Image size 512x512 | Slice index 409 | CT slice
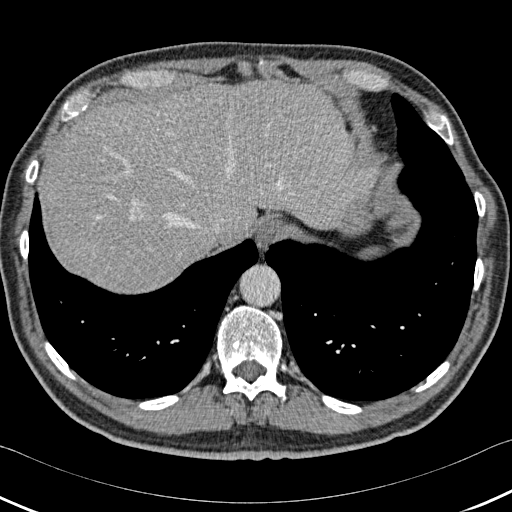
Liver at box=[39, 80, 373, 292].
Lung at box=[264, 93, 478, 404]; box=[28, 192, 259, 400].
Bone at box=[474, 258, 483, 290]; box=[45, 342, 75, 379]; box=[139, 396, 178, 410]; box=[20, 230, 28, 259]; box=[68, 110, 78, 118]; box=[428, 113, 453, 144]; box=[475, 192, 485, 216]; box=[322, 396, 361, 414]; box=[416, 361, 449, 391]; box=[26, 160, 38, 182]; box=[217, 306, 285, 400].